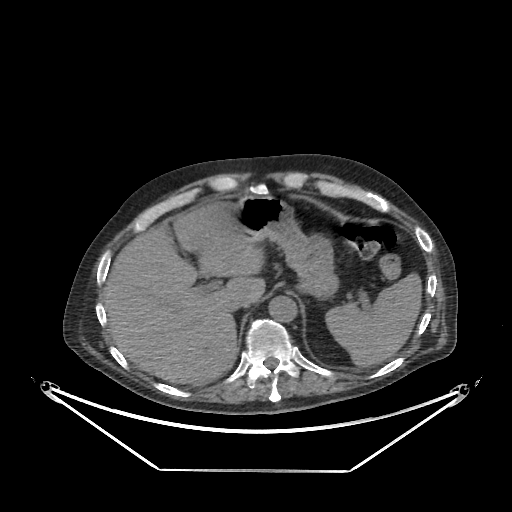 Computed tomography | Liver | 512x512 px
The liver lies within [100,202,265,385].